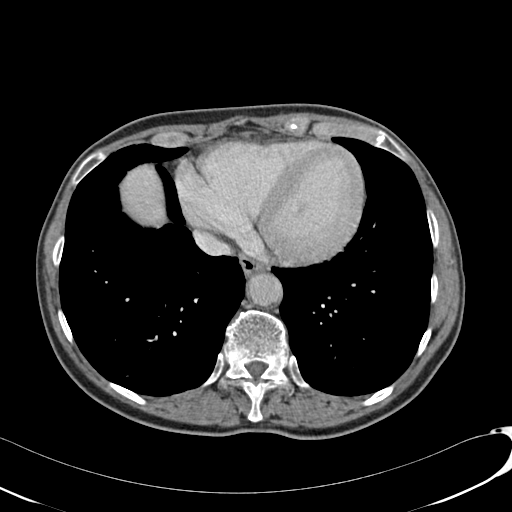

CT.
liver:
  - rect(122, 166, 164, 223)